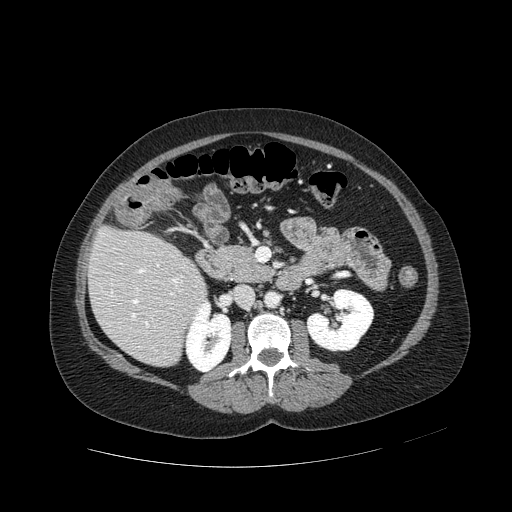

Computed tomography
The pancreas is located at (left=225, top=247, right=270, bottom=283).